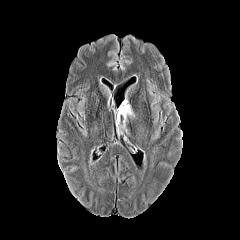
FLAIR magnetic resonance.
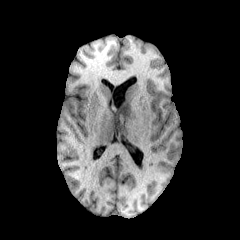
T1-weighted magnetic resonance of the same slice.
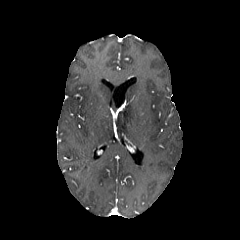
Post-contrast T1-weighted MRI.
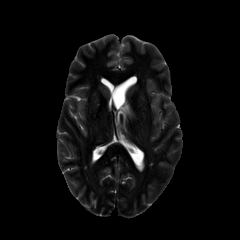
T2-weighted MR.
240x240; Head
The edema is bounded by bbox=[117, 105, 134, 121].